CT image. Slice 23/47.
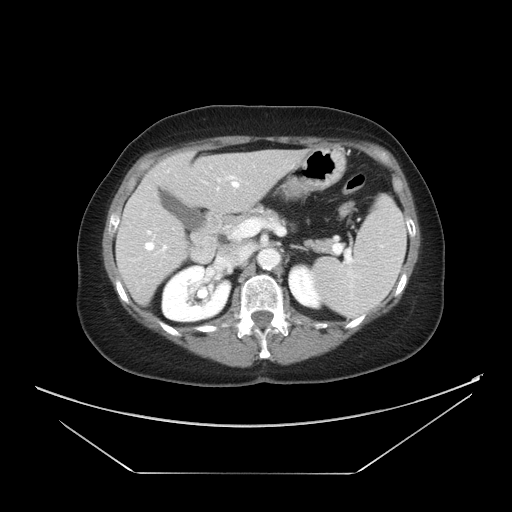

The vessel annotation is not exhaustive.
7 hepatic vessel regions are located at 230:176:240:186, 217:179:219:180, 145:242:153:249, 162:245:166:250, 148:231:150:233, 233:252:245:260, 213:256:232:273.